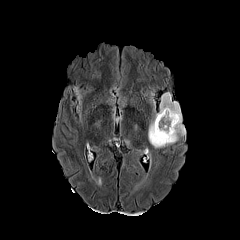
FLAIR MR image.
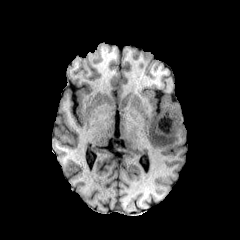
T1-weighted MRI.
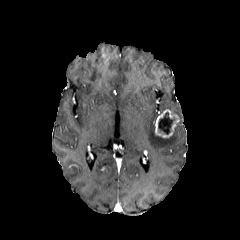
Post-contrast T1-weighted MR.
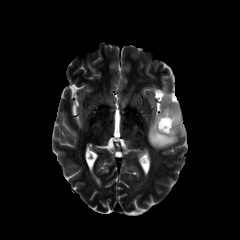
Same slice, T2-weighted magnetic resonance.
Brain
Findings:
* enhancing tumor: [153,109,179,137]
* edema: [148,91,185,149]
* non-enhancing tumor core: [159,112,177,134]